Slice 460/707; 512x512; CT scan slice

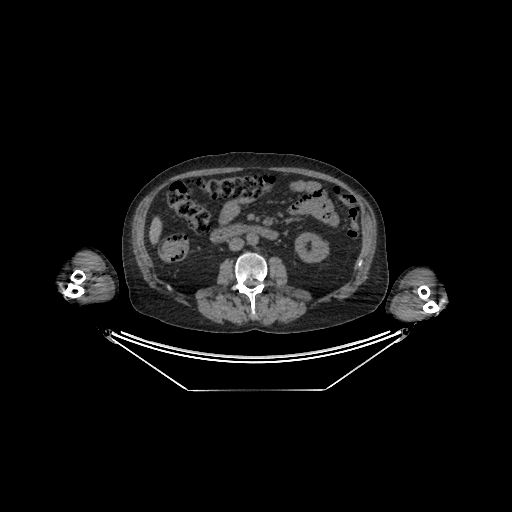

<segmentation>
  <kidney>l=295, t=232, r=328, b=262</kidney>
  <liver>l=149, t=217, r=161, b=243</liver>
</segmentation>